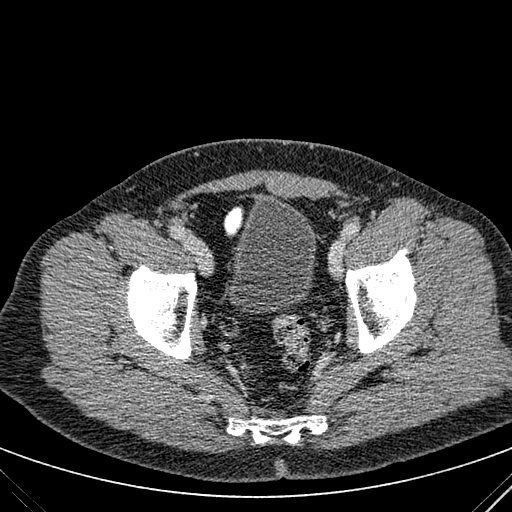

CT.
Segmented structures:
• urinary bladder: [225,197,318,314]